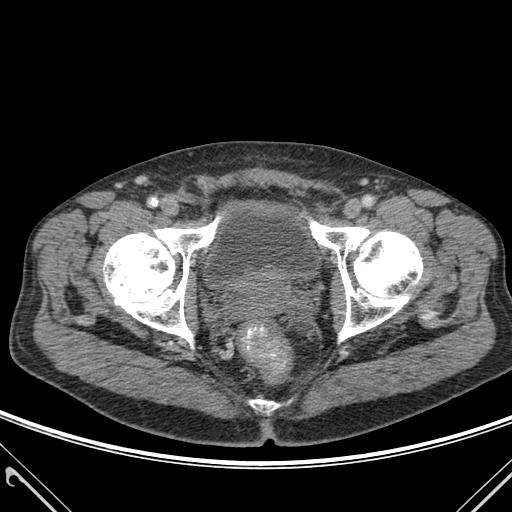
Computed tomography, 512x512

Bone — (310,221,422,340), (250,399,278,411), (104,217,219,344).